Slice 44/74. Image size 512x512. CT image.
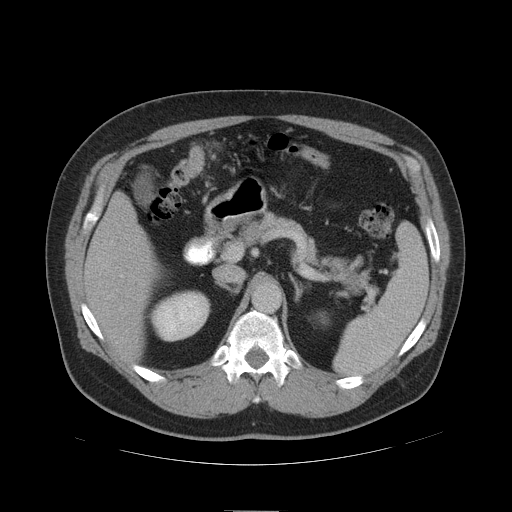

The colon tumor is bounded by 186:145:205:177.